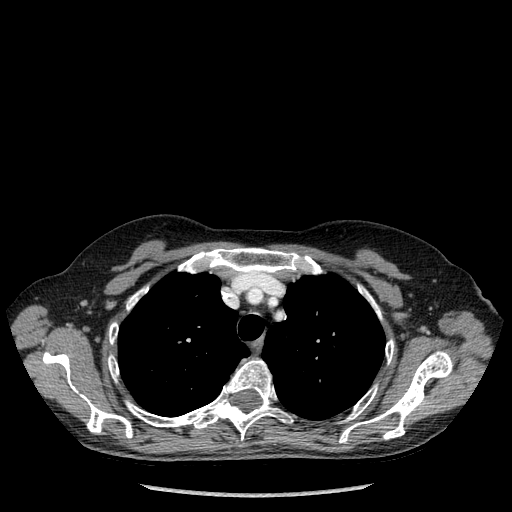 Computed tomography. Thorax. lung: <box>262,274,385,420</box>, <box>118,272,263,416</box> | bone: <box>178,248,322,276</box>, <box>385,339,393,364</box>, <box>339,351,452,443</box>, <box>343,384,377,421</box>, <box>109,322,118,344</box>, <box>358,284,381,319</box>, <box>126,286,148,310</box>, <box>108,355,118,381</box>, <box>42,352,132,438</box>, <box>126,358,293,440</box>